FLAIR MR image.
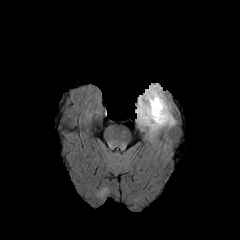
T1-weighted MRI.
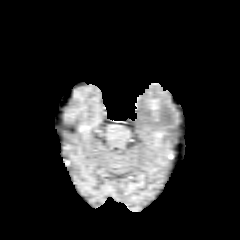
Post-contrast T1-weighted MRI.
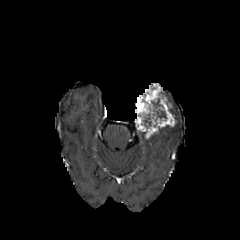
T2-weighted magnetic resonance.
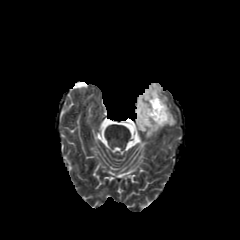
edema: (left=144, top=127, right=164, bottom=142) | non-enhancing tumor core: (left=143, top=99, right=166, bottom=127) | enhancing tumor: (left=136, top=85, right=176, bottom=137)